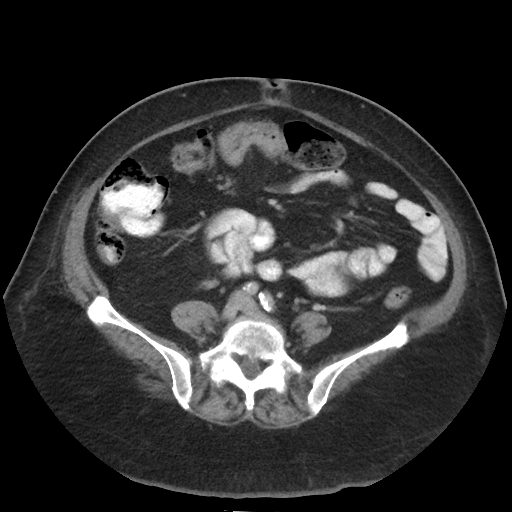

CT slice, Image size 512x512
The colon tumor is bounded by bbox(218, 122, 287, 165).